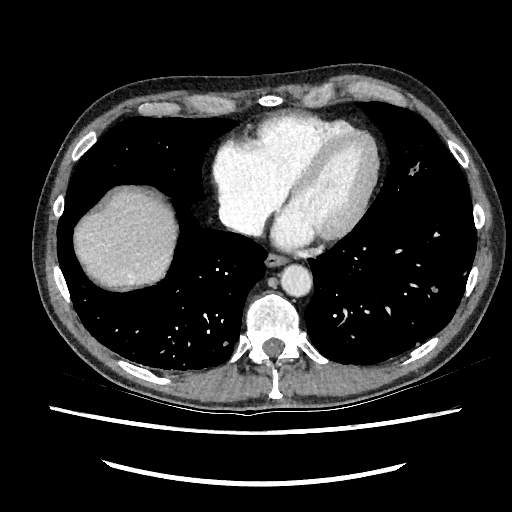 CT image
Annotated regions:
• liver: box(75, 194, 176, 284)